Liver, Computed tomography, Slice index 386

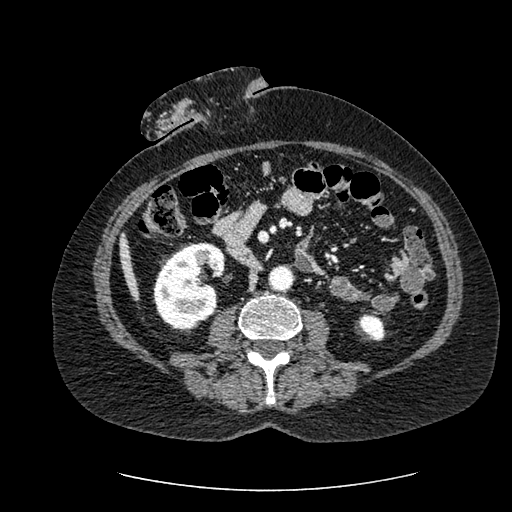
<segmentation>
  <kidney>rect(360, 315, 383, 339); rect(154, 243, 223, 328)</kidney>
  <liver>rect(120, 234, 140, 299)</liver>
</segmentation>